Image size 240x240; Brain
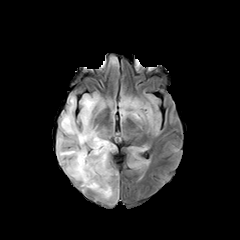
FLAIR MR.
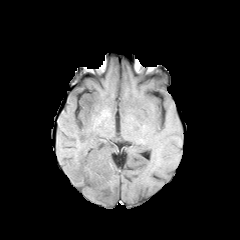
T1-weighted magnetic resonance.
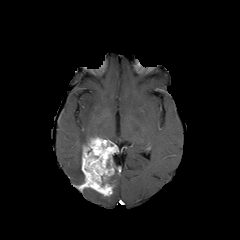
Post-contrast T1-weighted MR image of the same slice.
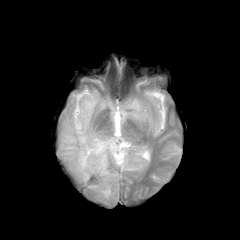
T2-weighted MR of the same slice.
Segmented structures:
• enhancing tumor: left=81, top=136, right=116, bottom=196
• non-enhancing tumor core: left=107, top=156, right=116, bottom=185
• edema: left=133, top=148, right=143, bottom=160; left=57, top=92, right=108, bottom=183; left=120, top=96, right=151, bottom=121; left=90, top=190, right=117, bottom=201